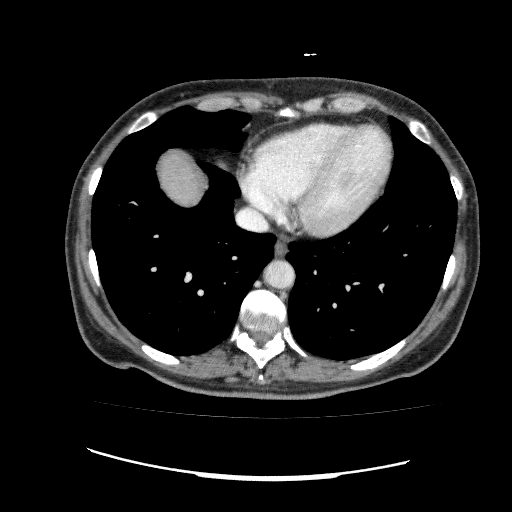

Abdomen | CT scan slice | Image size 512x512

liver:
  - {"x1": 158, "y1": 151, "x2": 201, "y2": 208}